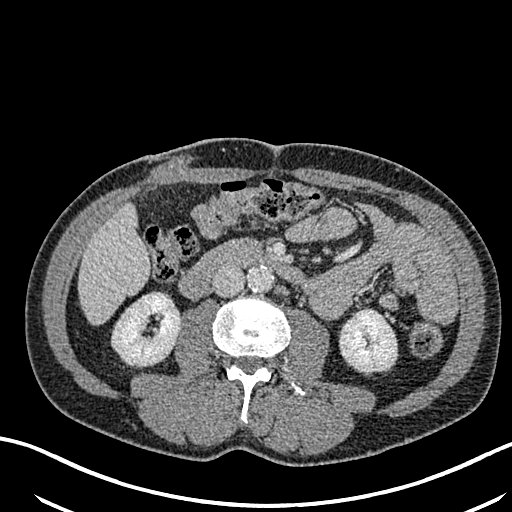 Computed tomography
kidney:
  - <box>340,310,396,371</box>
  - <box>112,293,179,365</box>
liver:
  - <box>78,205,148,323</box>